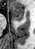 35x49, MR image
The anterior hippocampus is bounded by box=[9, 5, 24, 20].